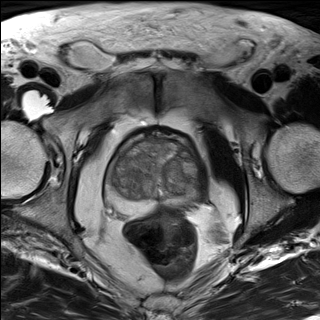
T2-weighted MR image.
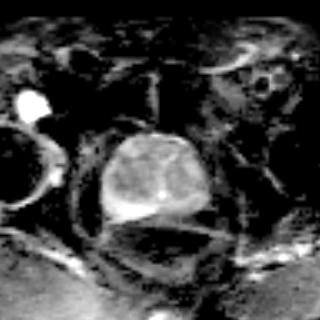
ADC MR image.
<segmentation>
  <prostate_transition_zone>(113,136,199,199)</prostate_transition_zone>
  <prostate_peripheral_zone>(105,152,200,213)</prostate_peripheral_zone>
</segmentation>